CT image; 512x512; Slice 485 of 677

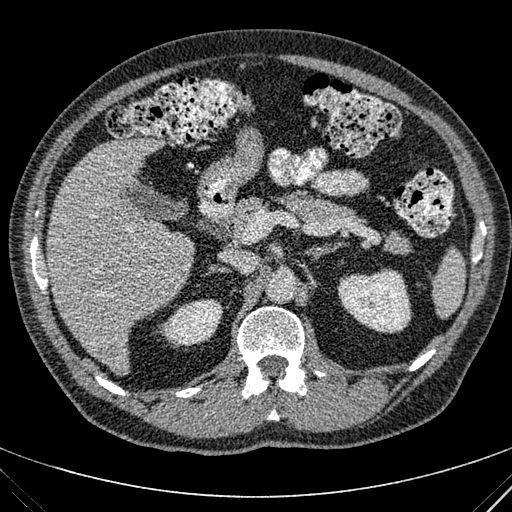
2 kidney regions are bounded by 163 299 222 344, 338 270 410 332. The focal liver lesion lies within 97 341 121 361. The liver appears at 46 139 191 374.